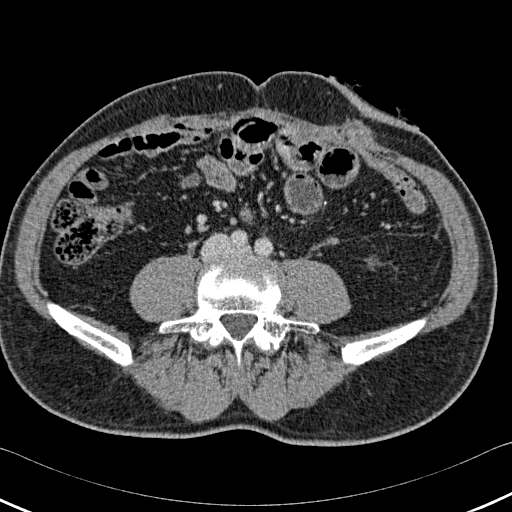

512x512; Computed tomography
• bone: [341,320,424,364], [48,304,131,364], [160,262,318,365]